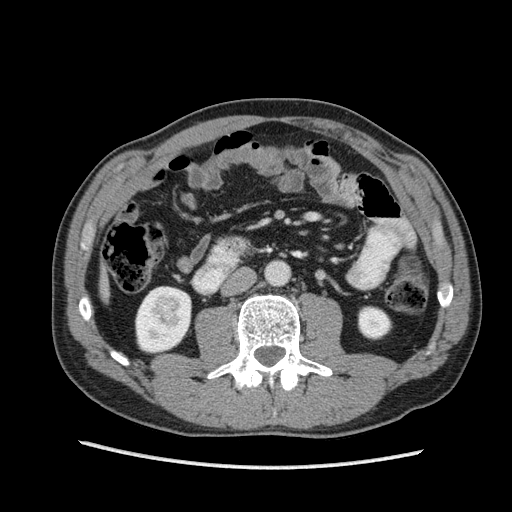
Liver | CT scan slice
<segmentation>
  <kidney>rect(359, 308, 389, 337); rect(136, 287, 190, 351)</kidney>
  <liver>rect(99, 274, 109, 303)</liver>
</segmentation>